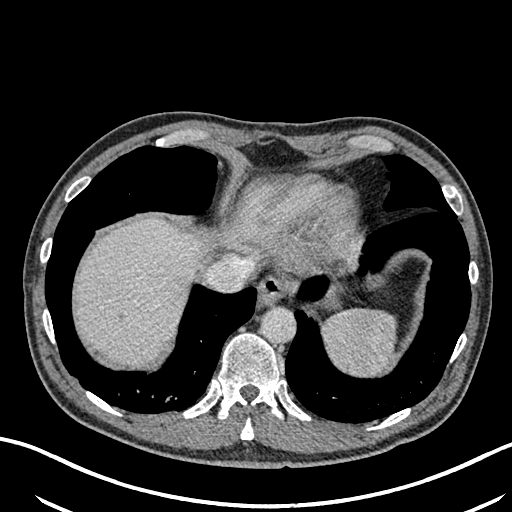
Liver; CT
2 liver regions are located at (246,184,275,209), (73,219,198,365).